Slice 353/771 | CT | Liver
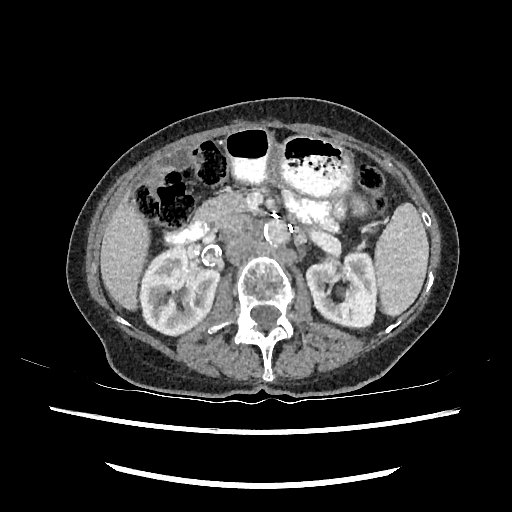

Liver — <box>100,192,148,309</box>.
Kidney — <box>306,253,376,326</box>, <box>140,244,219,334</box>.